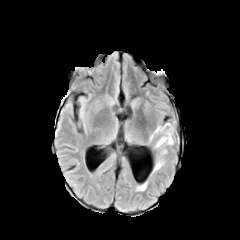
FLAIR magnetic resonance.
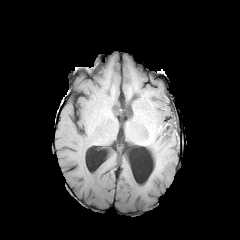
T1-weighted magnetic resonance.
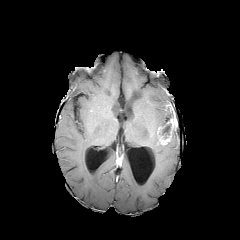
Post-contrast T1-weighted MR.
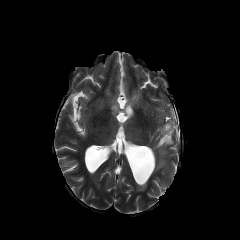
T2-weighted MRI of the same slice.
240x240 px
<segmentation>
  <non-enhancing_tumor_core>161, 118, 177, 141</non-enhancing_tumor_core>
  <enhancing_tumor>159, 135, 170, 144</enhancing_tumor>
  <edema>136, 181, 147, 190; 149, 124, 179, 173</edema>
</segmentation>